Slice index 20; MRI slice; Image width 38 mm
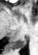

Posterior hippocampus — (12, 38, 26, 47).